FLAIR MR image.
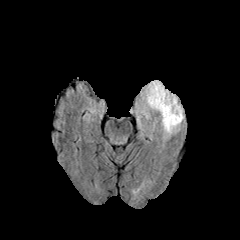
T1-weighted MR.
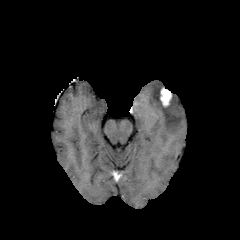
Post-contrast T1-weighted MR image.
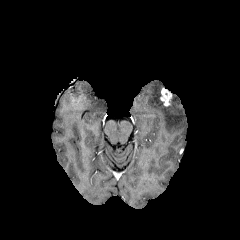
T2-weighted MRI.
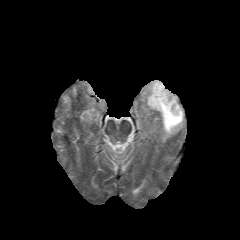
{"edema": ["<box>140,80,185,140</box>"], "enhancing_tumor": ["<box>159,87,172,106</box>"]}